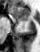
Magnetic resonance; 40x52 px; Medial temporal lobe
The anterior hippocampus is located at {"x1": 10, "y1": 6, "x2": 30, "y2": 21}.